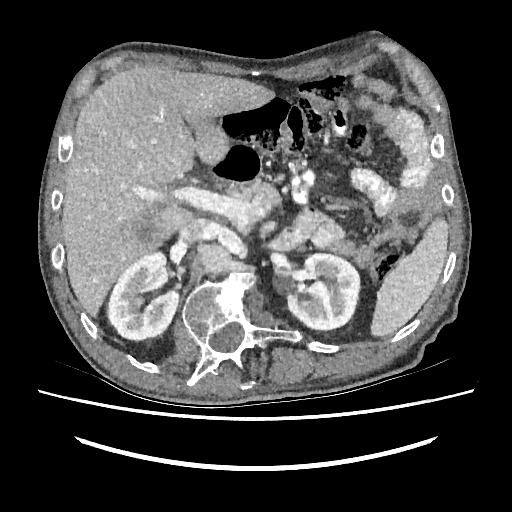
512x512. CT scan slice.
Kidney: (288, 254, 359, 329), (109, 253, 178, 339).
Liver: (63, 67, 273, 316).
Focal liver lesion: (136, 223, 155, 242).